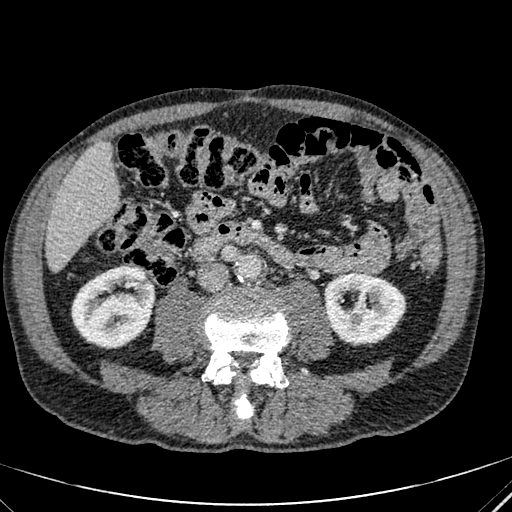
CT scan slice. Image size 512x512.
Kidney at left=325, top=274, right=404, bottom=342; left=72, top=267, right=153, bottom=346.
Liver at left=46, top=144, right=117, bottom=271.